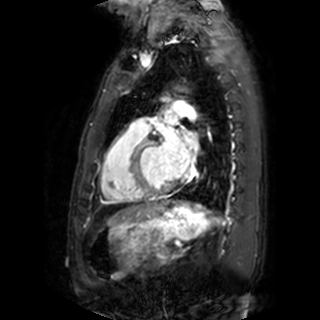

MRI slice | Cardiac | 320x320

3 left atrium regions are located at [160, 129, 189, 177], [186, 132, 195, 140], [166, 115, 174, 122].